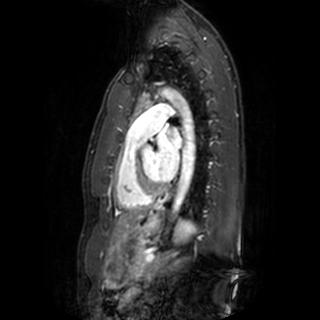

Heart; MRI slice
<segmentation>
  <left_atrium>(x1=156, y1=128, x2=181, y2=180)</left_atrium>
</segmentation>